CT slice | Lower abdomen

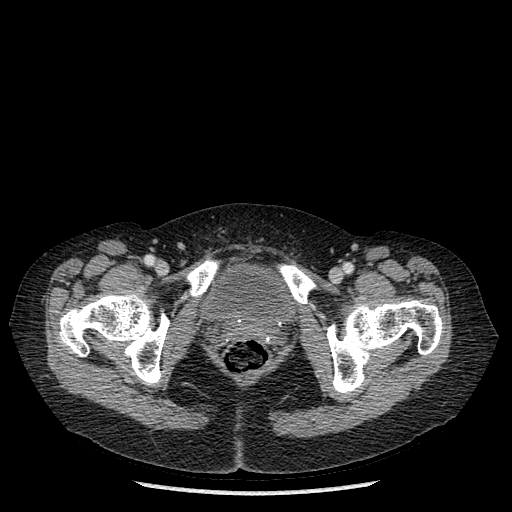

4 bone regions are bounded by box=[278, 265, 315, 303]; box=[186, 259, 218, 296]; box=[327, 300, 443, 395]; box=[58, 290, 169, 385]. The urinary bladder appears at box=[195, 261, 300, 340].